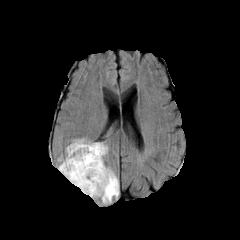
FLAIR magnetic resonance.
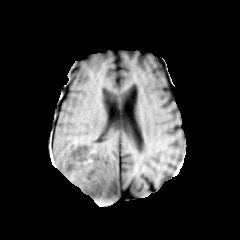
T1-weighted MRI.
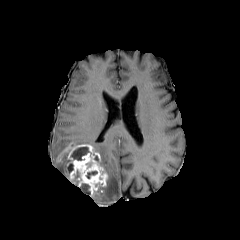
Post-contrast T1-weighted MR image of the same slice.
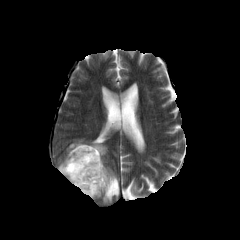
T2-weighted MR image of the same slice.
Image size 240x240
edema: box=[58, 152, 68, 176]; box=[70, 139, 119, 202]; box=[79, 184, 90, 195] | enhancing tumor: box=[67, 144, 108, 196] | non-enhancing tumor core: box=[71, 147, 88, 160]; box=[66, 163, 73, 173]